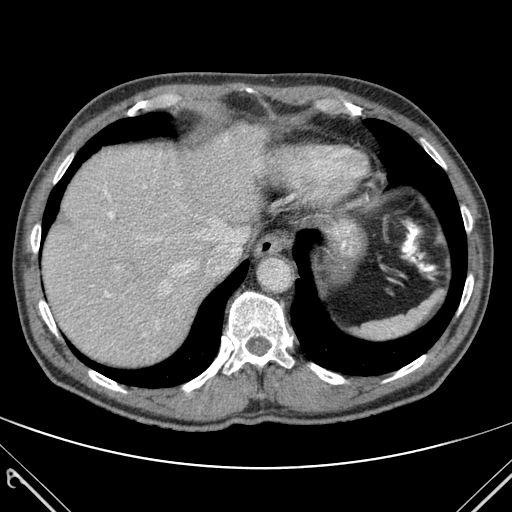

Abdomen | CT scan slice
Segmented structures:
- bone: 183 292 293 391, 31 225 40 252, 459 275 473 312, 53 155 72 183, 461 207 472 230, 39 300 57 335, 311 364 343 384, 89 371 124 392, 424 142 445 167, 388 355 425 380
- lung: 77 260 248 387, 291 119 466 375, 42 113 174 235
- liver: 43 124 268 367